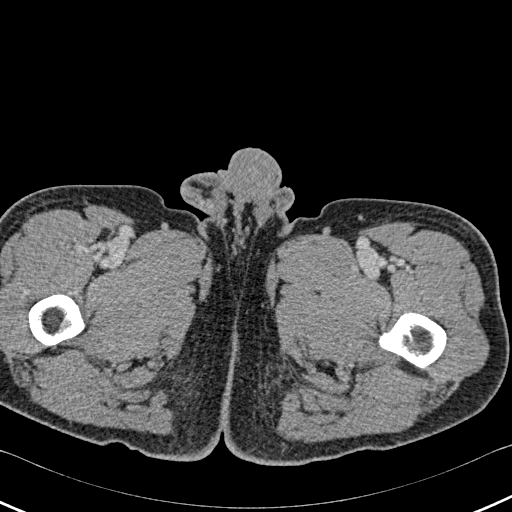
CT scan slice.

{"bone": ["(377,313,446,367)", "(29,295,84,344)"]}